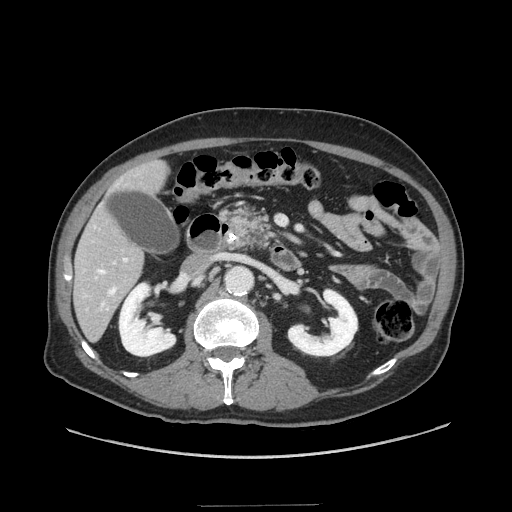

512x512 px; Computed tomography
pancreas: box=[230, 207, 267, 237] | pancreatic tumor: box=[232, 219, 254, 237]